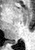 Hippocampus; MR
The posterior hippocampus appears at 8,40,17,43.